240x240. Image width 240 mm.
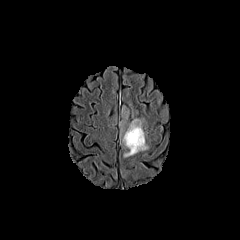
FLAIR magnetic resonance.
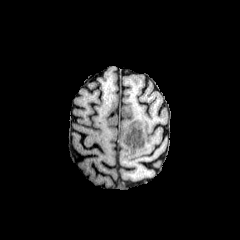
T1-weighted MRI of the same slice.
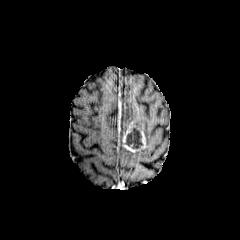
Post-contrast T1-weighted MR.
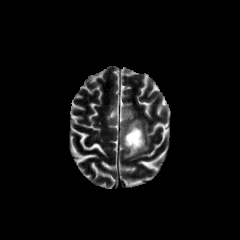
Same slice, T2-weighted MR image.
{
  "enhancing_tumor": [
    "122,120,137,142",
    "141,131,148,149",
    "122,145,138,152"
  ],
  "non-enhancing_tumor_core": [
    "123,122,143,149"
  ]
}